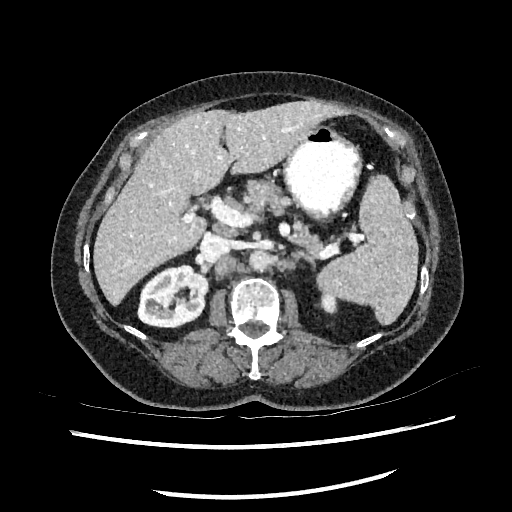

CT scan slice. Liver. The liver is located at 94, 100, 341, 305. 2 kidney regions are bounded by 138, 266, 206, 326; 323, 295, 334, 310.